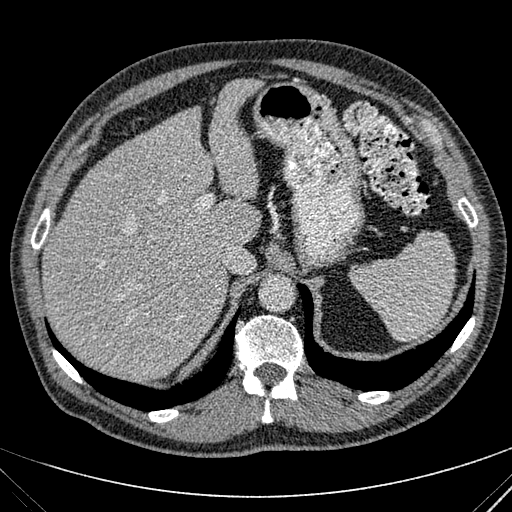 Computed tomography
liver: <bbox>44, 79, 264, 377</bbox>